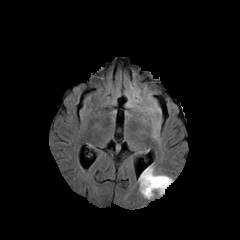
FLAIR MR.
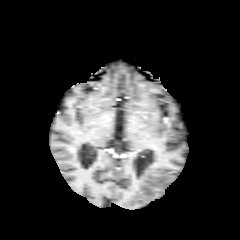
T1-weighted MR of the same slice.
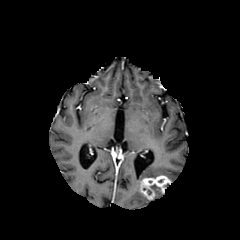
Post-contrast T1-weighted magnetic resonance of the same slice.
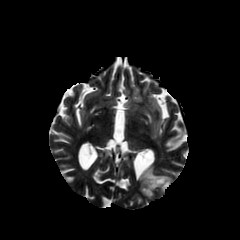
T2-weighted magnetic resonance.
240x240 px.
• enhancing tumor: box(140, 175, 170, 199)
• edema: box(137, 162, 155, 199); box(152, 187, 164, 195)